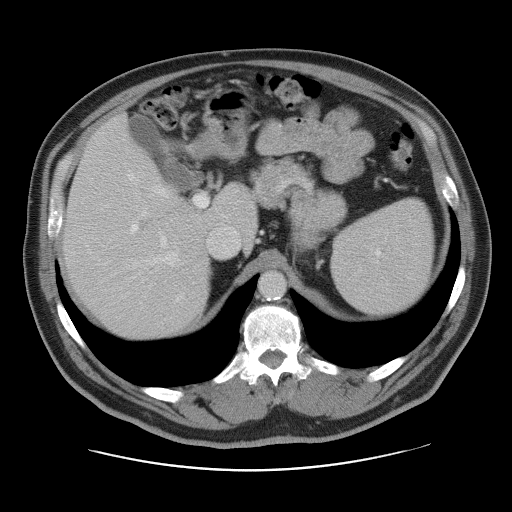

Computed tomography; Liver
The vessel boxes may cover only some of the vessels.
hepatic vessel: (left=129, top=221, right=137, bottom=232), (left=128, top=173, right=133, bottom=180), (left=206, top=227, right=239, bottom=255), (left=194, top=194, right=207, bottom=207), (left=159, top=231, right=165, bottom=245), (left=153, top=184, right=166, bottom=196), (left=141, top=208, right=146, bottom=216), (left=134, top=182, right=135, bottom=184), (left=154, top=253, right=176, bottom=265)